CT image. Slice 127 of 588. Image width 351 mm.

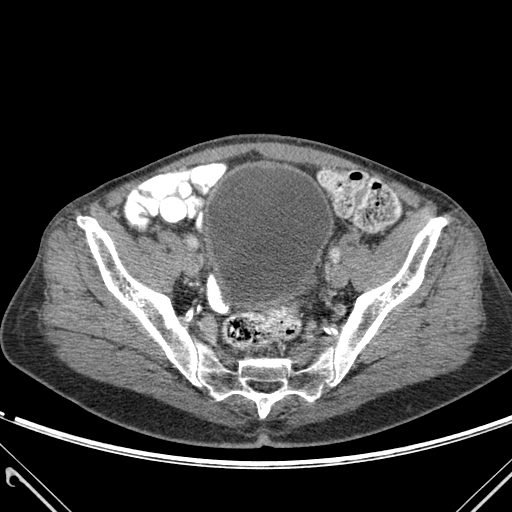 Bone = left=77, top=216, right=446, bottom=417; left=186, top=310, right=192, bottom=320.
Urinary bladder = left=208, top=167, right=330, bottom=304.